Image size 240x240; Slice index 35
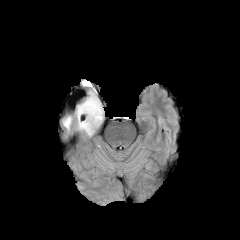
FLAIR MR image.
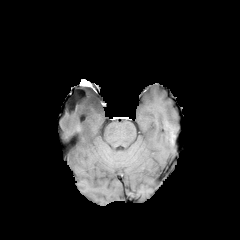
T1-weighted MR of the same slice.
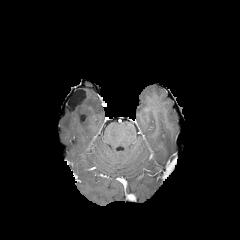
Post-contrast T1-weighted MR.
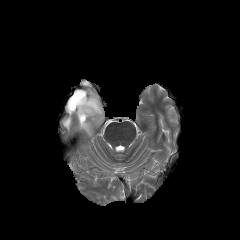
T2-weighted MR image.
{
  "edema": [
    "(x1=62, y1=89, x2=104, y2=136)"
  ]
}